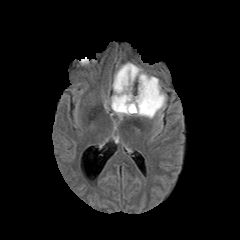
FLAIR MR.
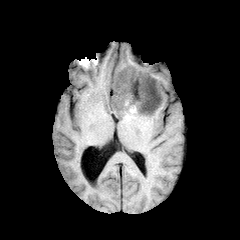
T1-weighted MR image.
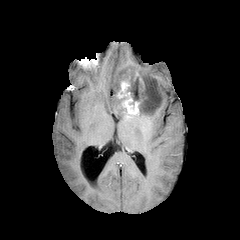
Post-contrast T1-weighted MRI.
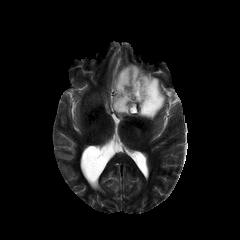
T2-weighted MRI.
240x240, Brain
The enhancing tumor is located at <bbox>116, 79, 139, 113</bbox>. The edema is at <bbox>108, 62, 167, 128</bbox>. 2 non-enhancing tumor core regions appear at <bbox>127, 72, 159, 108</bbox>, <bbox>117, 98, 126, 112</bbox>.